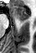
Magnetic resonance, Hippocampus

Anterior hippocampus at [x1=12, y1=6, x2=29, y2=21].